CT scan slice. 512x512 px. Image width 410 mm.
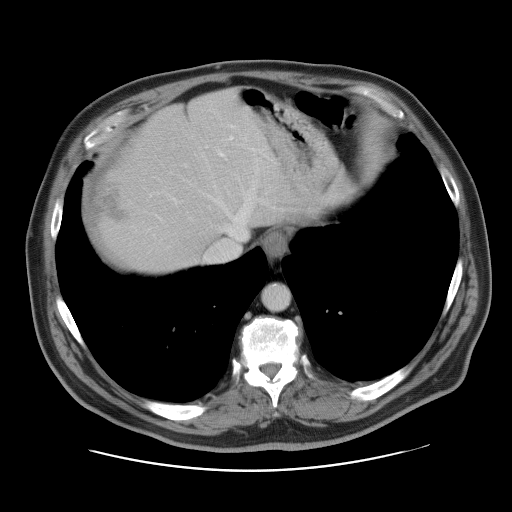 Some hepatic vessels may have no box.
Liver tumor — l=98, t=181, r=127, b=222.
Hepatic vessel — l=218, t=151, r=224, b=156; l=227, t=124, r=236, b=128; l=228, t=136, r=232, b=139; l=203, t=184, r=264, b=260; l=171, t=197, r=173, b=199.